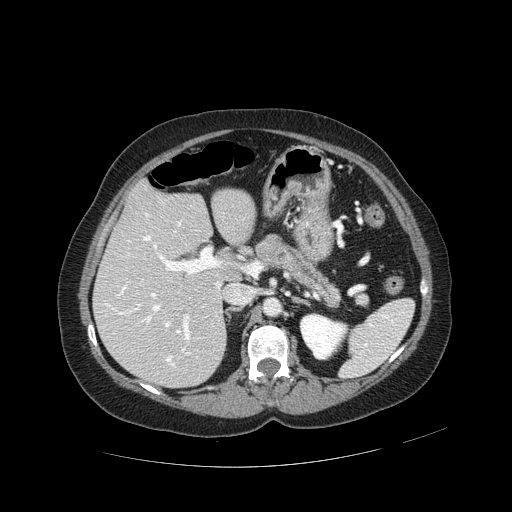
512x512. CT scan slice. Pancreatic tumor = [x1=258, y1=240, x2=286, y2=264].
Pancreas = [x1=253, y1=235, x2=340, y2=305].